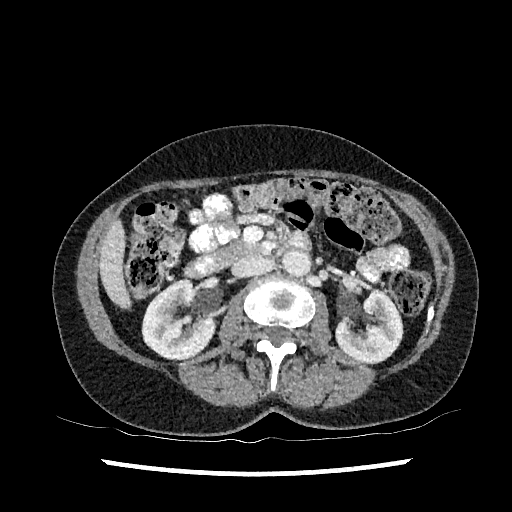

Abdomen | CT image

liver:
  - [99, 220, 129, 306]
kidney:
  - [336, 291, 402, 362]
  - [143, 280, 214, 359]